FLAIR MR image.
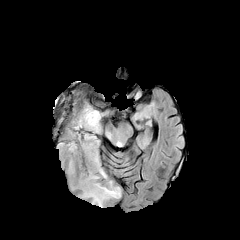
T1-weighted magnetic resonance.
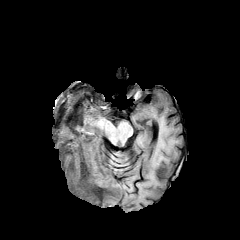
Post-contrast T1-weighted MR.
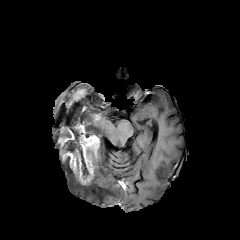
T2-weighted magnetic resonance.
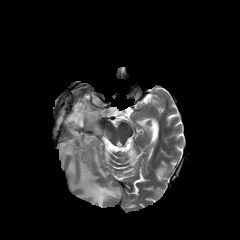
Enhancing tumor at bbox=[61, 149, 75, 173]; bbox=[60, 127, 74, 147]; bbox=[74, 122, 99, 185].
Non-enhancing tumor core at bbox=[60, 115, 88, 176]; bbox=[59, 126, 71, 140]; bbox=[92, 154, 99, 168].
Edema at bbox=[74, 104, 101, 135]; bbox=[66, 160, 121, 207].